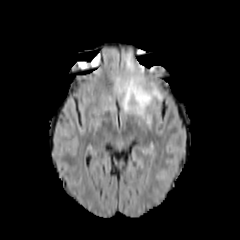
FLAIR MR image.
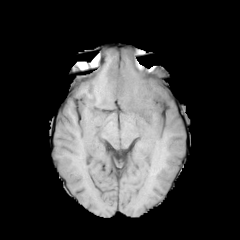
T1-weighted MR.
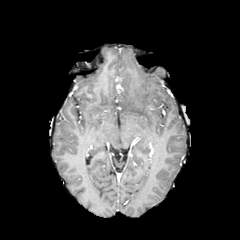
Same slice, post-contrast T1-weighted MRI.
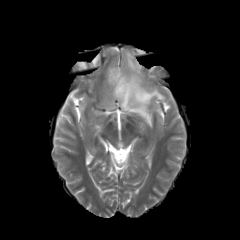
T2-weighted MR image of the same slice.
Brain
Edema at rect(114, 53, 162, 124).